Field of view 381 mm wide, 0.80 mm slice spacing; Slice 403/826; CT slice

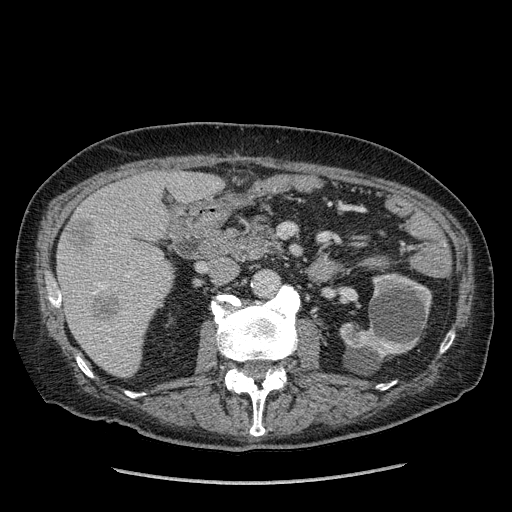 Liver — box(57, 170, 223, 377).
Hepatic lesion — box(67, 216, 94, 249); box(94, 293, 118, 319).
Kidney — box(373, 274, 431, 314); box(340, 323, 417, 357).